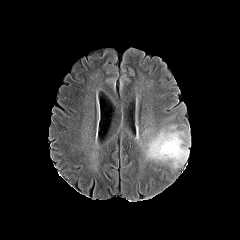
FLAIR MR.
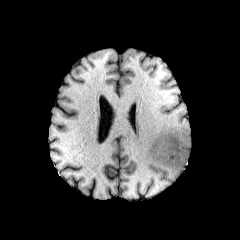
T1-weighted magnetic resonance.
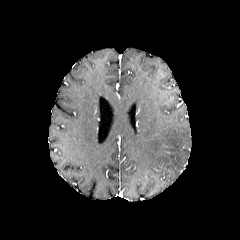
Same slice, post-contrast T1-weighted MR.
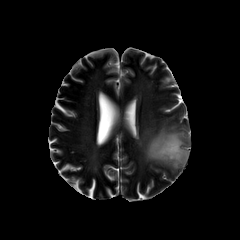
T2-weighted magnetic resonance of the same slice.
Head
Edema = 146, 131, 189, 167.